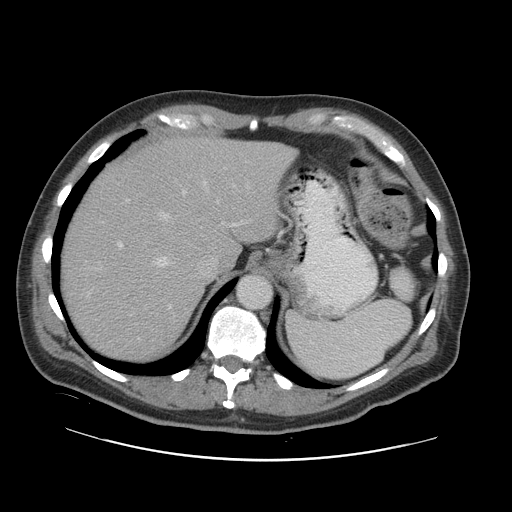

CT image
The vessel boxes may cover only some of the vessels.
hepatic_vessel:
  - 182, 190, 185, 195
  - 126, 199, 129, 201
  - 224, 167, 226, 169
  - 161, 213, 169, 219
  - 222, 222, 224, 224
  - 118, 242, 122, 247